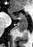

MRI slice | Medial temporal lobe
Annotated regions:
- anterior hippocampus: x1=11, y1=13, x2=26, y2=20
- posterior hippocampus: x1=17, y1=21, x2=27, y2=31